FLAIR MRI.
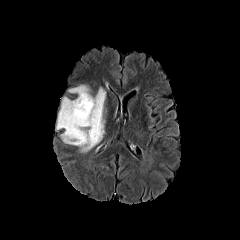
T1-weighted MR.
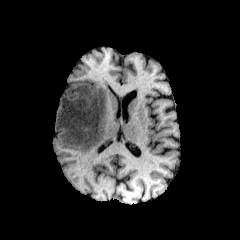
Post-contrast T1-weighted MR image.
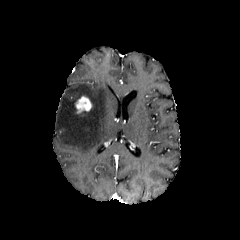
T2-weighted MR image.
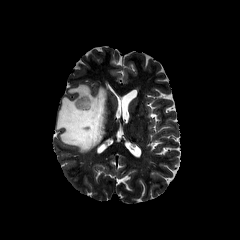
Head
Findings:
* enhancing tumor: left=75, top=95, right=91, bottom=113
* edema: left=55, top=83, right=106, bottom=153